Slice index 65, Liver, CT slice
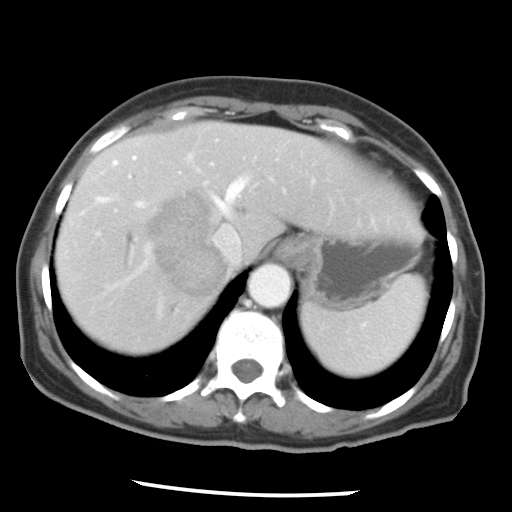

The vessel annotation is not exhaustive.
liver_tumor:
  - [x1=137, y1=185, x2=229, y2=301]
hepatic_vessel:
  - [x1=111, y1=158, x2=119, y2=166]
  - [x1=188, y1=154, x2=191, y2=159]
  - [x1=95, y1=196, x2=113, y2=203]
  - [x1=145, y1=248, x2=147, y2=252]
  - [x1=214, y1=223, x2=240, y2=263]
  - [x1=201, y1=176, x2=250, y2=219]
  - [x1=142, y1=260, x2=148, y2=267]
  - [x1=132, y1=155, x2=136, y2=160]
  - [x1=135, y1=200, x2=145, y2=207]